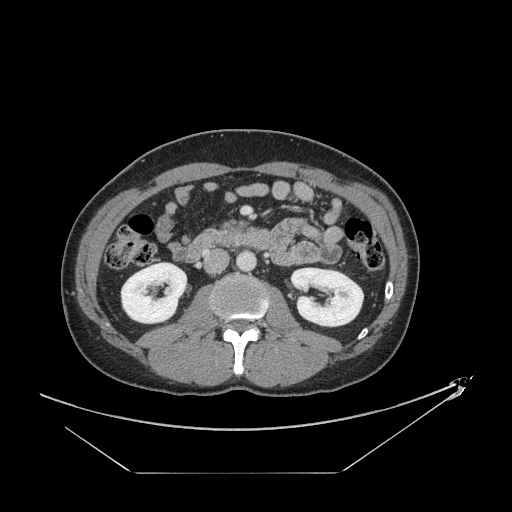
CT; 512x512
Findings:
• pancreas: x1=223 y1=221 x2=244 y2=232